MR image; Image size 38x52
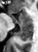
<segmentation>
  <anterior_hippocampus>(12, 11, 31, 23), (9, 15, 12, 15)</anterior_hippocampus>
  <posterior_hippocampus>(17, 24, 32, 41)</posterior_hippocampus>
</segmentation>